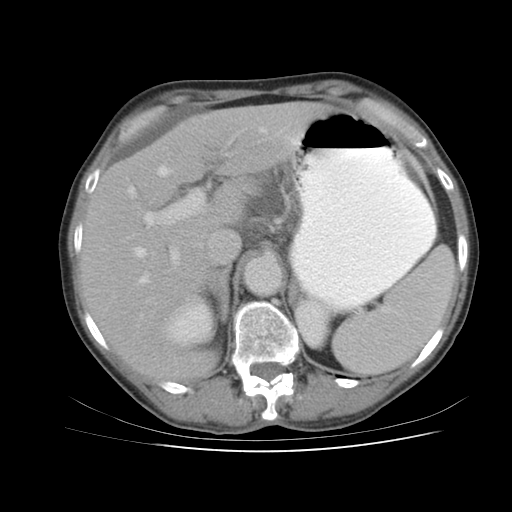

CT scan slice, Abdomen
<segmentation>
  <spleen>{"x1": 335, "y1": 249, "x2": 454, "y2": 374}</spleen>
</segmentation>